Slice 7/40, MRI slice 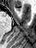
- anterior hippocampus: <box>17,8,20,11</box>